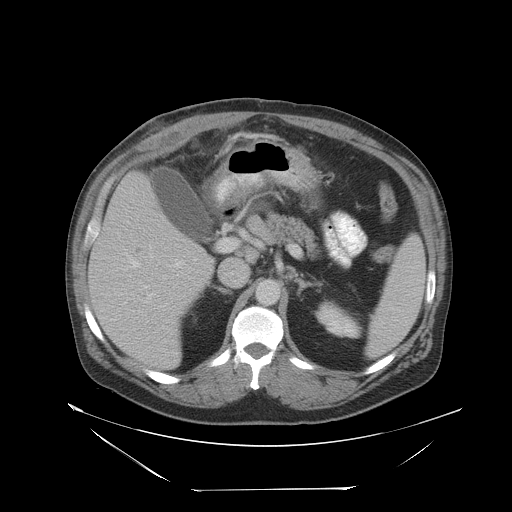
CT slice
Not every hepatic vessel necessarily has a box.
6 hepatic vessel regions appear at l=220, t=239, r=235, b=250; l=129, t=256, r=139, b=267; l=148, t=294, r=151, b=295; l=145, t=286, r=147, b=287; l=173, t=261, r=183, b=267; l=146, t=301, r=147, b=302.